Magnetic resonance, Slice index 28, Image size 34x49, Hippocampus
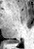 posterior hippocampus: <box>8,40,20,43</box>